CT image | Image width 411 mm
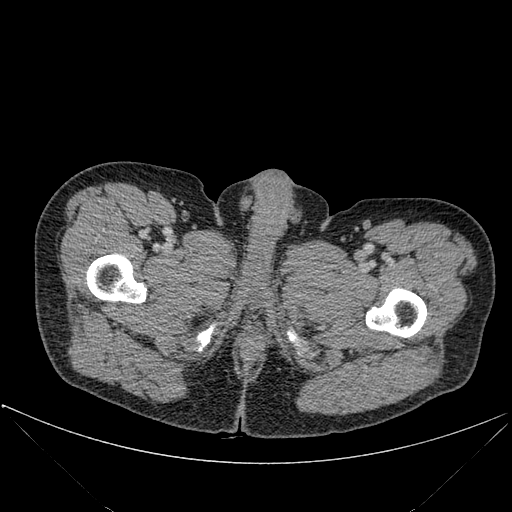 4 bone regions appear at 288 331 297 341, 366 288 426 337, 86 254 146 303, 197 325 213 350.